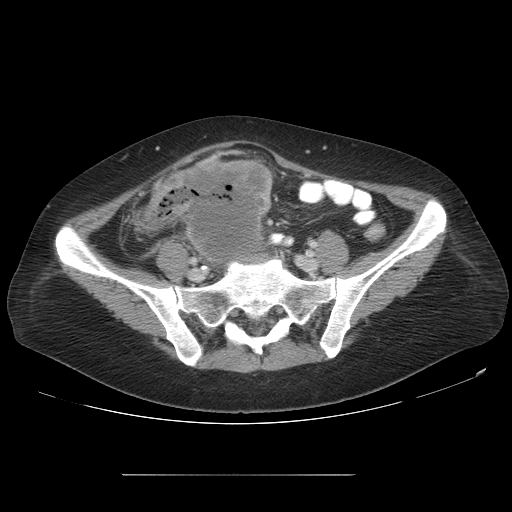

CT. Image size 512x512.

The colon tumor lies within 149 158 271 262.